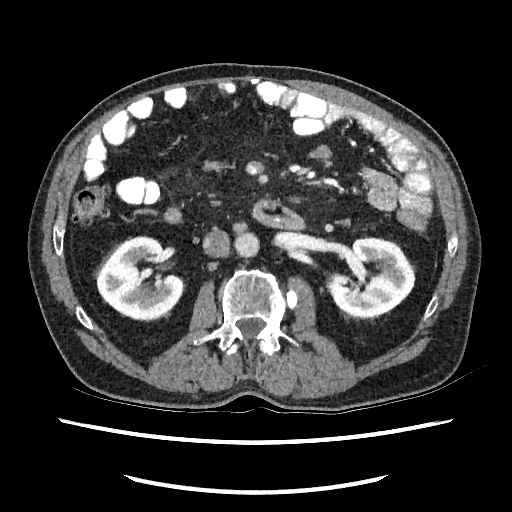

512x512 px, CT slice

Kidney = left=96, top=236, right=183, bottom=320; left=326, top=238, right=414, bottom=318.